Slice 108 of 155; 240x240
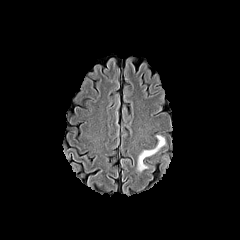
FLAIR MRI.
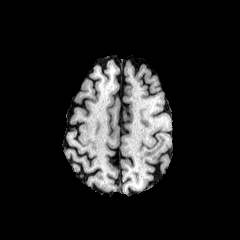
Same slice, T1-weighted magnetic resonance.
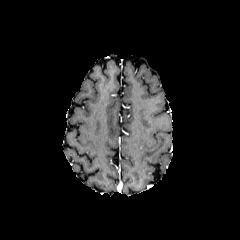
Post-contrast T1-weighted MR.
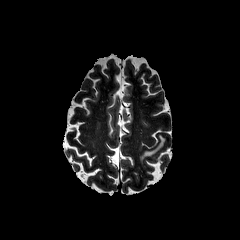
T2-weighted MR image of the same slice.
Edema: left=137, top=135, right=165, bottom=171.